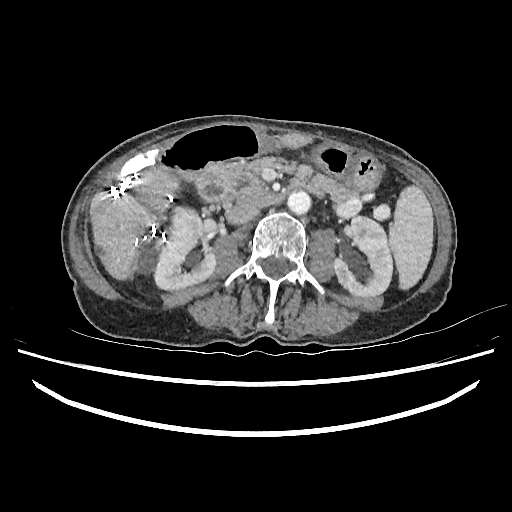
CT
Liver lesion — {"x1": 140, "y1": 245, "x2": 155, "y2": 273}.
Kidney — {"x1": 155, "y1": 207, "x2": 216, "y2": 289}, {"x1": 334, "y1": 216, "x2": 391, "y2": 296}.
Liver — {"x1": 279, "y1": 133, "x2": 310, "y2": 148}, {"x1": 91, "y1": 170, "x2": 179, "y2": 279}.